Head | Slice 78/155
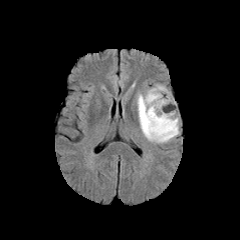
FLAIR MR image.
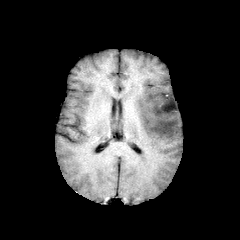
T1-weighted magnetic resonance of the same slice.
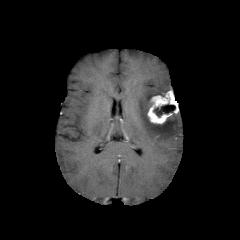
Post-contrast T1-weighted MR of the same slice.
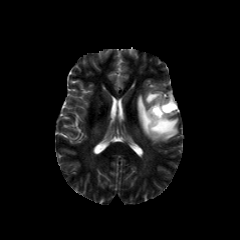
Same slice, T2-weighted MR.
The edema is located at left=136, top=84, right=179, bottom=143. The enhancing tumor is bounded by left=147, top=90, right=178, bottom=124. The non-enhancing tumor core lies within left=154, top=104, right=175, bottom=116.